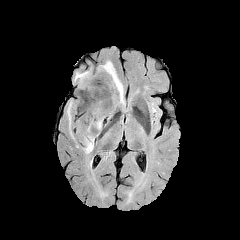
FLAIR MR.
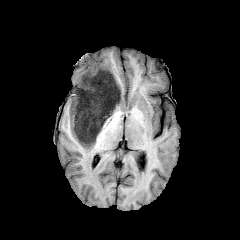
T1-weighted MRI of the same slice.
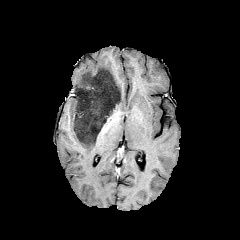
Same slice, post-contrast T1-weighted magnetic resonance.
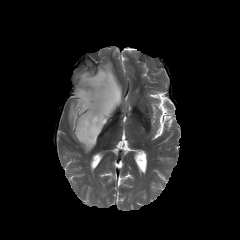
T2-weighted MRI.
Image size 240x240
The non-enhancing tumor core appears at [74, 68, 121, 145]. 4 edema regions appear at [75, 68, 94, 87], [81, 142, 94, 153], [99, 61, 124, 103], [93, 79, 105, 95].